FLAIR MRI.
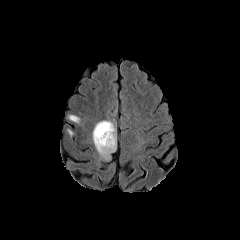
T1-weighted MRI.
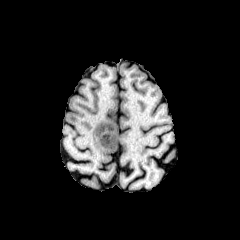
Post-contrast T1-weighted MR.
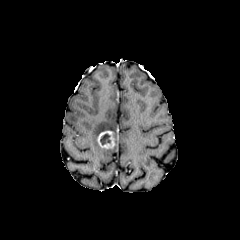
T2-weighted MRI.
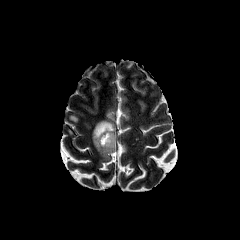
240x240 px | Head
The enhancing tumor is located at bbox=[97, 131, 115, 149]. The non-enhancing tumor core appears at bbox=[100, 133, 111, 145]. 2 edema regions are located at bbox=[69, 115, 79, 121]; bbox=[93, 120, 115, 158].